FLAIR MR image.
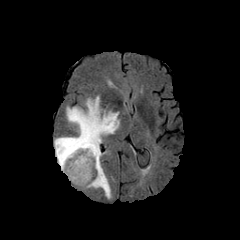
T1-weighted MR image.
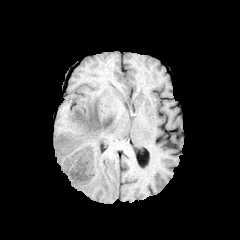
Post-contrast T1-weighted magnetic resonance.
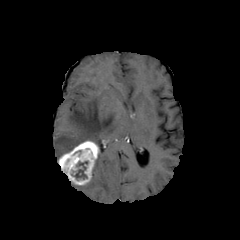
T2-weighted magnetic resonance.
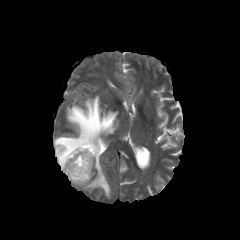
240x240 px, Head
Edema: (x1=54, y1=96, x2=119, y2=160), (x1=82, y1=151, x2=112, y2=198).
Non-enhancing tumor core: (x1=75, y1=169, x2=86, y2=178).
Enhancing tumor: (x1=58, y1=141, x2=99, y2=186).